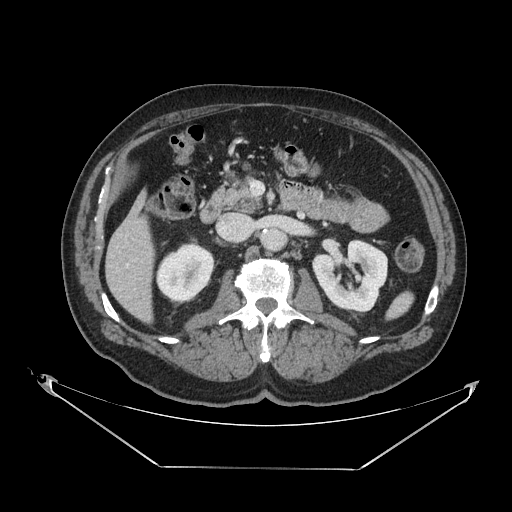

Abdomen, CT slice

pancreas:
  - [211,170,264,214]